512x512. CT scan slice. 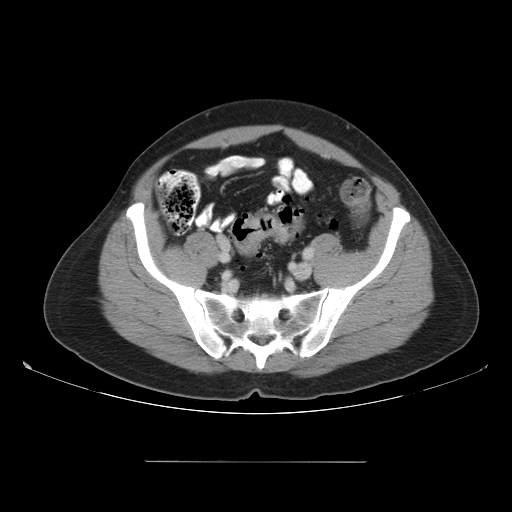 colon_tumor:
  - (left=242, top=218, right=259, bottom=228)
  - (left=234, top=213, right=289, bottom=254)